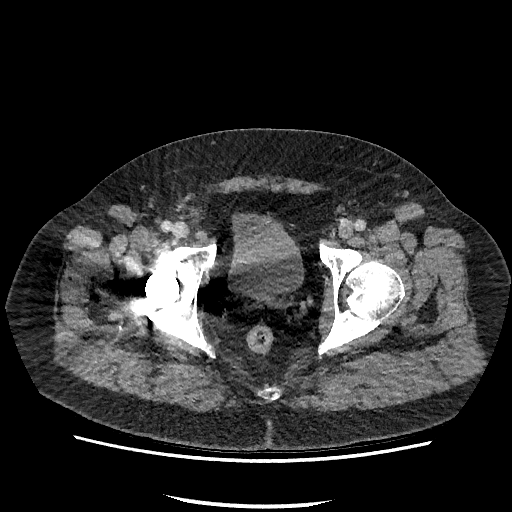

Pelvis. CT scan slice.
The urinary bladder lies within box=[229, 213, 303, 304].